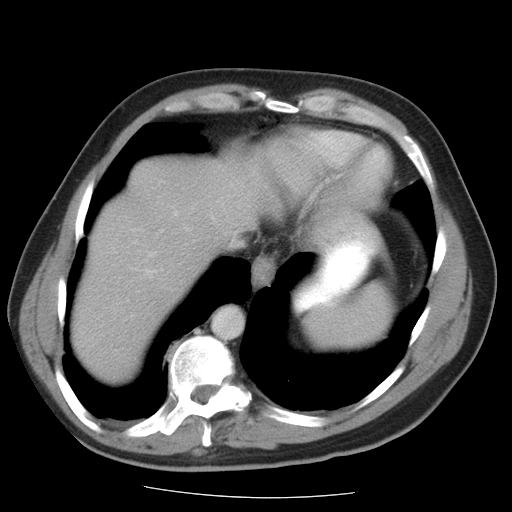
Liver, CT image
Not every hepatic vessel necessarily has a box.
Hepatic vessel — bbox=[148, 270, 153, 272]; bbox=[175, 213, 177, 214].